FLAIR MRI.
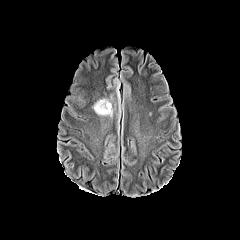
T1-weighted magnetic resonance.
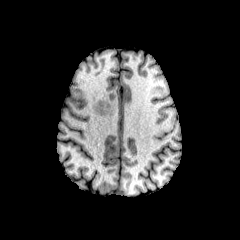
Post-contrast T1-weighted MR image.
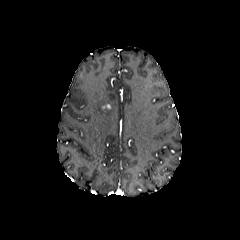
T2-weighted MR.
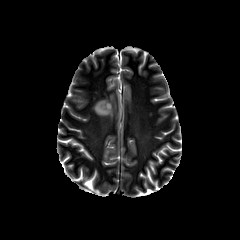
edema:
  - region(93, 95, 115, 117)